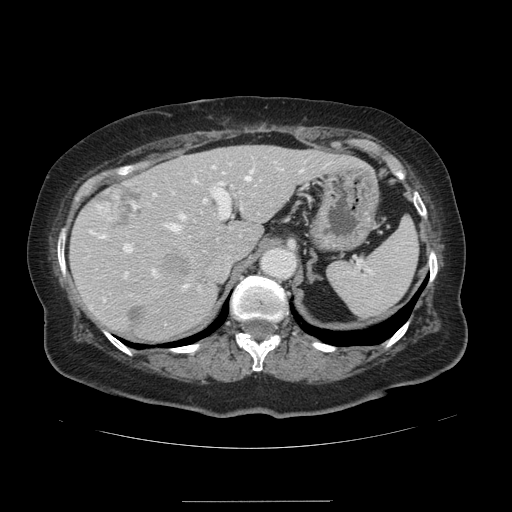
CT | 512x512

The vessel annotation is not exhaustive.
Liver tumor = bbox=[163, 257, 188, 273]; bbox=[97, 182, 141, 231]; bbox=[131, 308, 140, 322].
Hepatic vessel = bbox=[212, 181, 229, 217]; bbox=[153, 193, 155, 195]; bbox=[203, 198, 206, 201]; bbox=[124, 272, 126, 275]; bbox=[179, 214, 184, 218]; bbox=[167, 224, 180, 229]; bbox=[151, 269, 156, 275]; bbox=[278, 168, 281, 169]; bbox=[212, 166, 214, 167]; bbox=[90, 230, 105, 237]; bbox=[123, 244, 131, 251]; bbox=[245, 168, 252, 179]; bbox=[299, 169, 301, 171]; bbox=[193, 178, 196, 181].